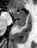 MR
The anterior hippocampus is located at rect(9, 7, 26, 19). The posterior hippocampus is at rect(14, 20, 25, 28).